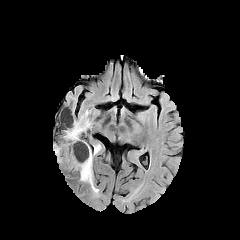
FLAIR magnetic resonance.
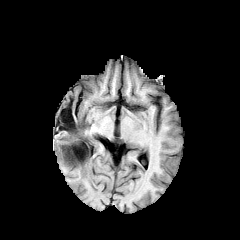
T1-weighted MR image of the same slice.
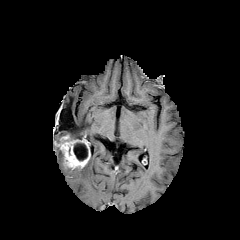
Post-contrast T1-weighted MR image.
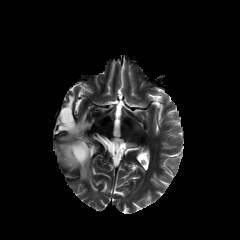
T2-weighted MRI.
Annotated regions:
• edema: rect(53, 146, 61, 162); rect(74, 143, 100, 194); rect(56, 109, 92, 143)
• non-enhancing tumor core: rect(54, 141, 65, 165); rect(73, 138, 89, 161)
• enhancing tumor: rect(60, 135, 90, 167)